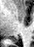

34x47; MRI; Medial temporal lobe
posterior hippocampus: <box>12,37,18,41</box>